512x512 px, CT scan slice, Image width 449 mm, Abdomen 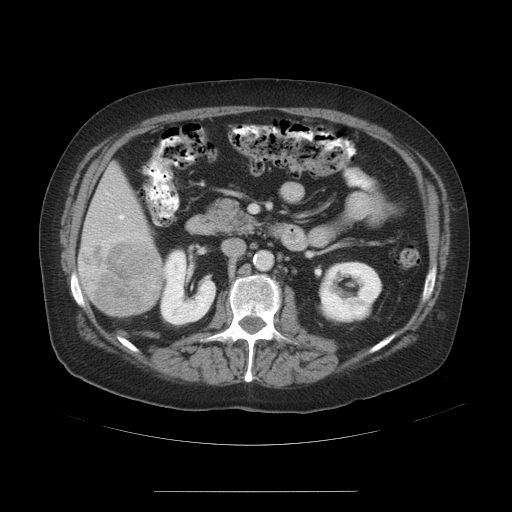

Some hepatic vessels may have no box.
Hepatic vessel: bounding box rect(119, 215, 123, 218); rect(107, 193, 109, 195).
Liver tumor: bounding box rect(78, 236, 161, 314).